Field of view 500 mm wide, 3.27 mm slice spacing | Computed tomography | 512x512

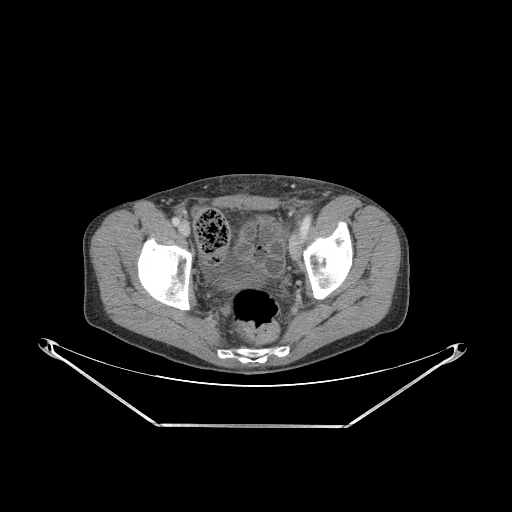 3 bone regions appear at box=[303, 222, 352, 298]; box=[138, 238, 191, 309]; box=[218, 347, 288, 362].